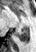 Medial temporal lobe. MRI.

Posterior hippocampus: 15, 26, 28, 42.